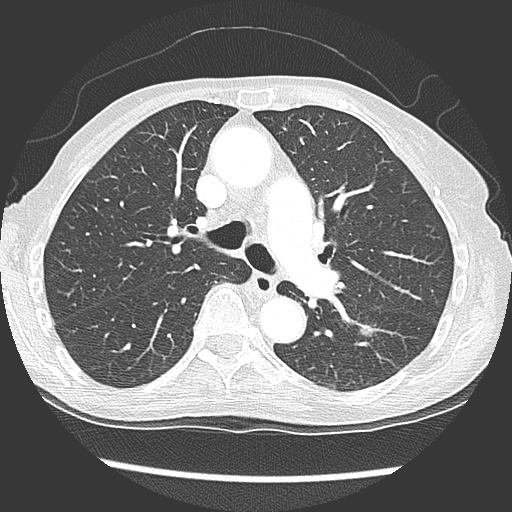

CT slice, Lung

lung tumor: x1=359 y1=324 x2=374 y2=337